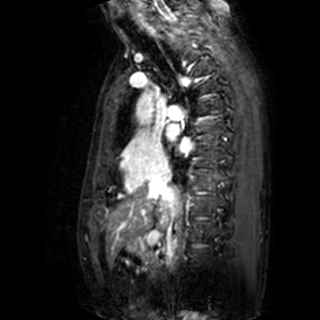 Magnetic resonance | Heart
left_atrium:
  - (166, 125, 178, 141)
  - (180, 139, 192, 151)